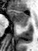
Magnetic resonance, Medial temporal lobe
The anterior hippocampus lies within <bbox>9, 10, 28, 25</bbox>.